Image size 512x512, CT slice, Field of view 700 mm wide, 3.27 mm slice spacing, Slice index 205 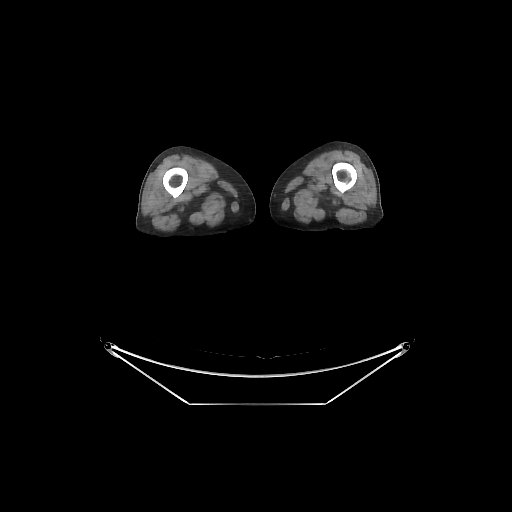 * bone: [332,162,356,192], [163,167,187,197]